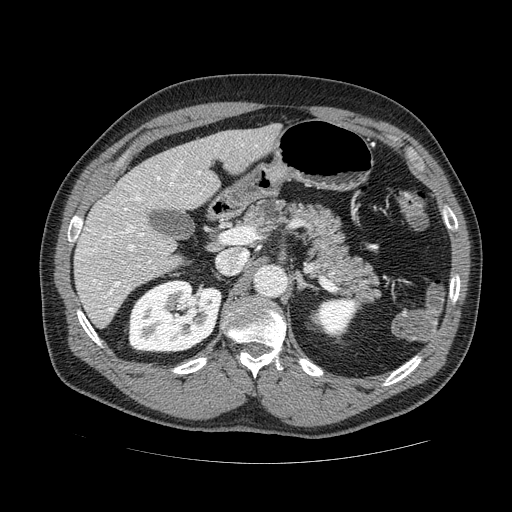

CT scan slice. pancreas: x1=239 y1=198 x2=381 y2=305